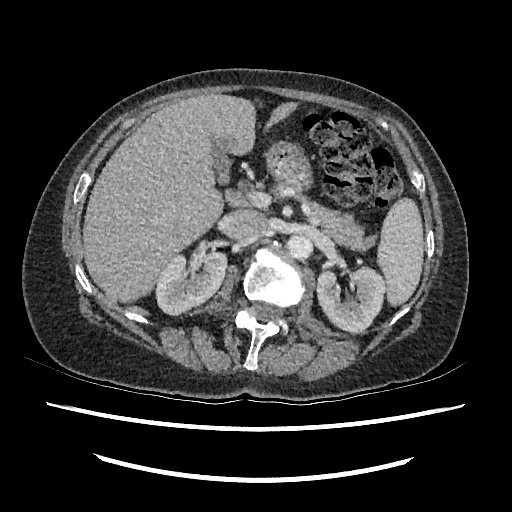
Liver; CT slice

Liver at <bbox>84, 95, 255, 301</bbox>, <bbox>265, 102, 296, 130</bbox>.
Kidney at <bbox>156, 251, 226, 314</bbox>, <bbox>317, 252, 386, 332</bbox>.